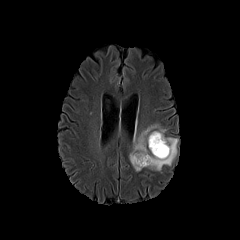
FLAIR MR.
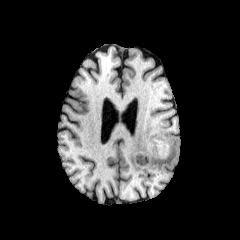
Same slice, T1-weighted MR image.
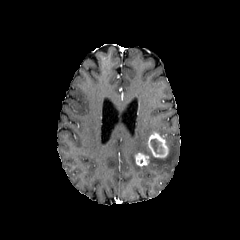
Post-contrast T1-weighted magnetic resonance.
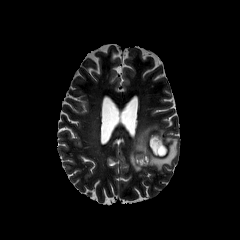
T2-weighted MR image.
Brain
Segmented structures:
• enhancing tumor: left=133, top=152, right=149, bottom=168; left=146, top=132, right=169, bottom=158
• non-enhancing tumor core: left=150, top=139, right=165, bottom=155
• edema: left=128, top=123, right=177, bottom=172